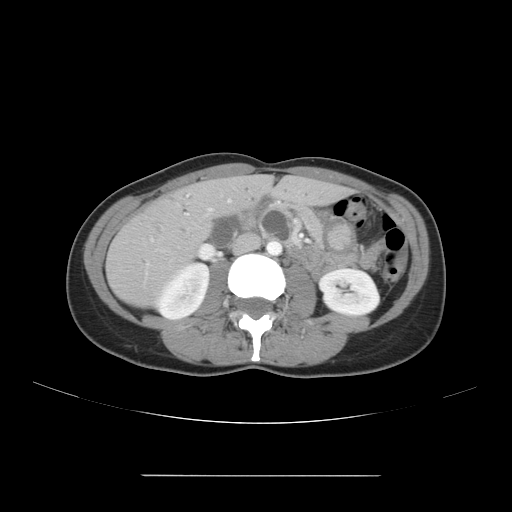

CT scan slice
- pancreas: region(258, 202, 324, 249)
- pancreatic tumor: region(262, 210, 290, 241)